Field of view 313x313 mm | CT 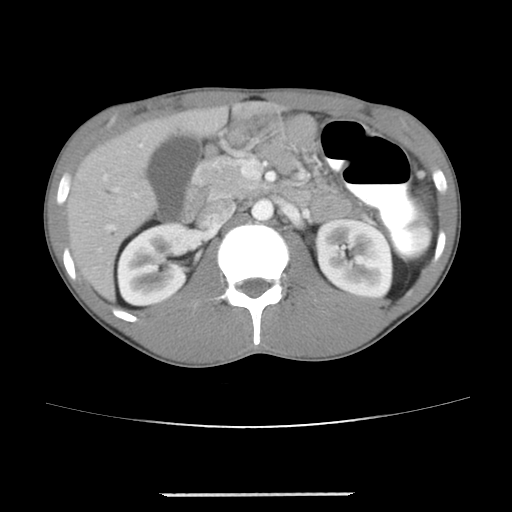 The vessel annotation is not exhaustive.
The hepatic vessel lies within 108, 226, 112, 229.